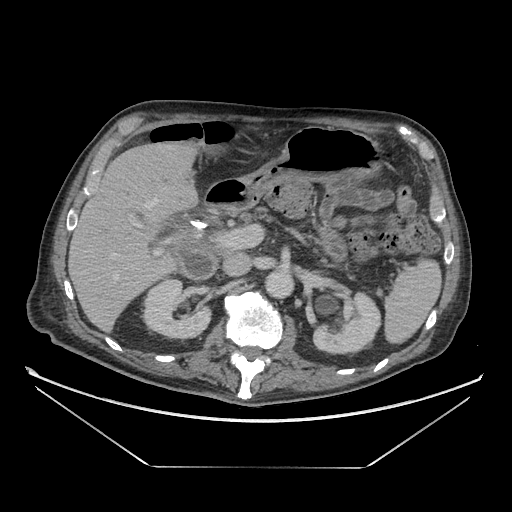
512x512, CT
The pancreas lies within <bbox>243, 208, 272, 223</bbox>.